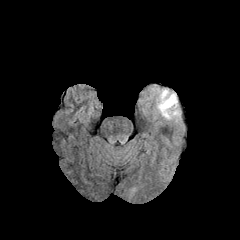
FLAIR MR image.
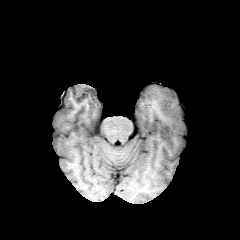
T1-weighted MR of the same slice.
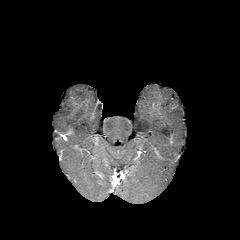
Post-contrast T1-weighted magnetic resonance.
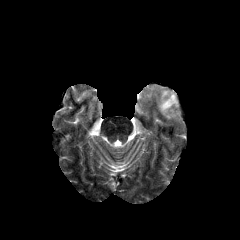
T2-weighted MRI.
Head
The edema is located at (139,84,184,131).